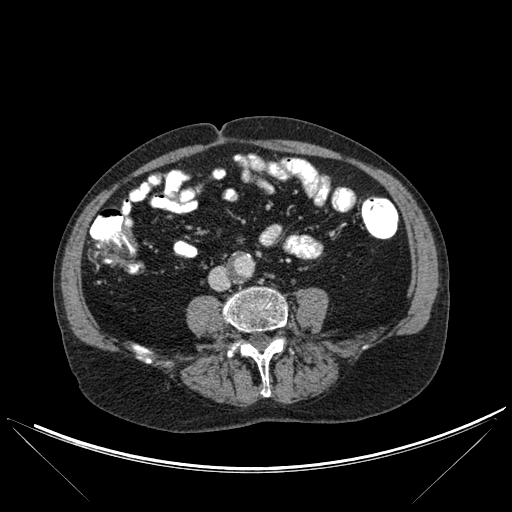 CT scan slice
Bone at box(224, 287, 287, 331); box(133, 346, 149, 355); box(228, 338, 285, 396).